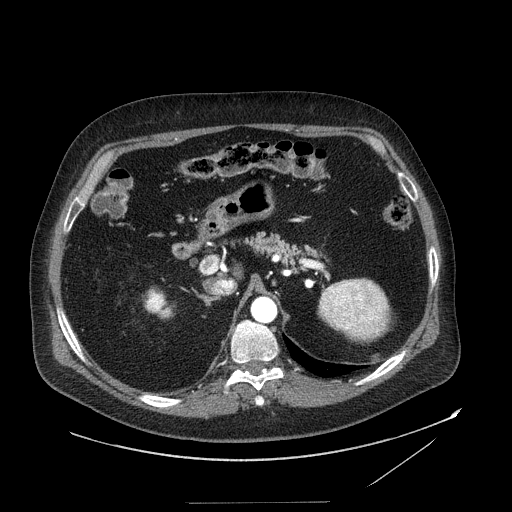

Computed tomography | 512x512

The pancreas appears at x1=237 y1=230 x2=324 y2=273.